Slice 359 of 519, CT image
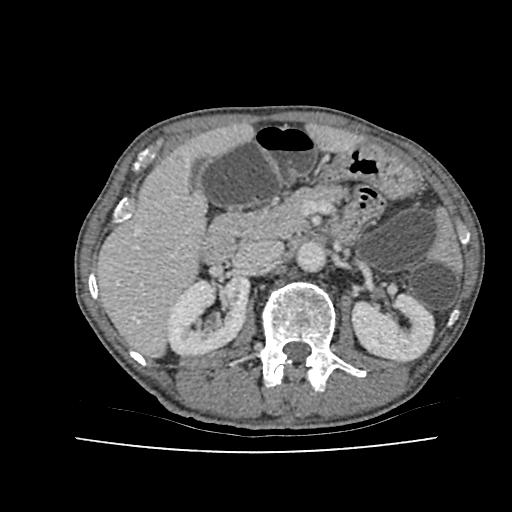 Kidney: (352,295,433,360), (167,277,248,354).
Liver: (310,127,357,149), (98,126,250,354).